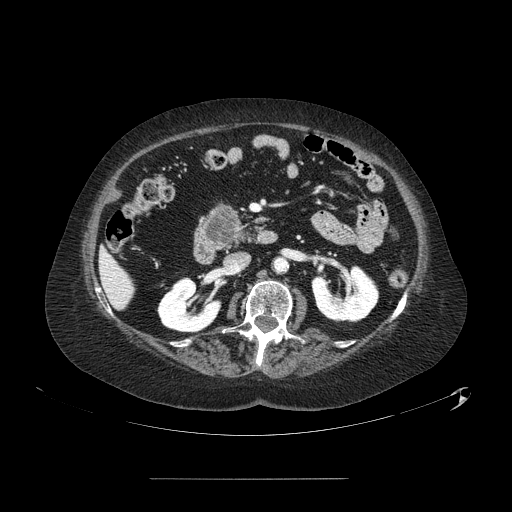
Abdomen | CT slice

pancreas: box=[203, 209, 241, 247]; box=[208, 205, 227, 218] | pancreatic tumor: box=[202, 207, 236, 244]